FLAIR MR.
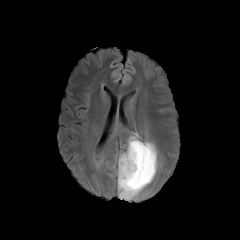
T1-weighted MR.
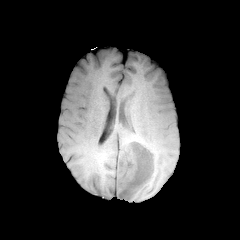
Post-contrast T1-weighted magnetic resonance.
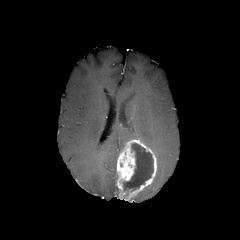
T2-weighted MR image.
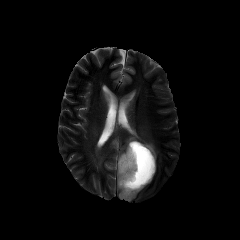
Image size 240x240
Enhancing tumor — 116 140 156 200.
Non-enhancing tumor core — 124 143 152 190.
Edema — 113 152 118 180, 126 128 158 167.